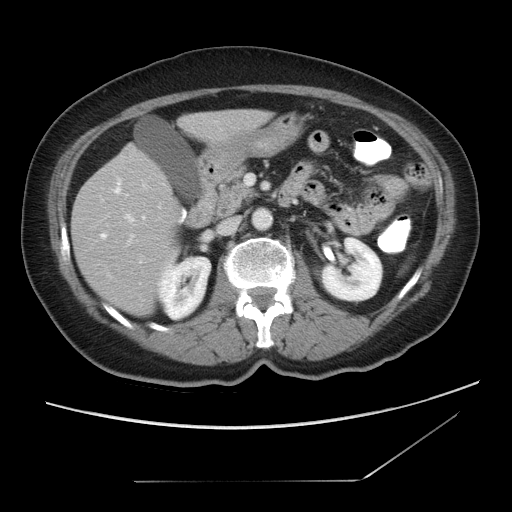 Image size 512x512. Abdomen. Computed tomography.

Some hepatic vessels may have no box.
Hepatic vessel — 101, 234, 106, 239; 143, 217, 145, 219; 115, 180, 121, 193.